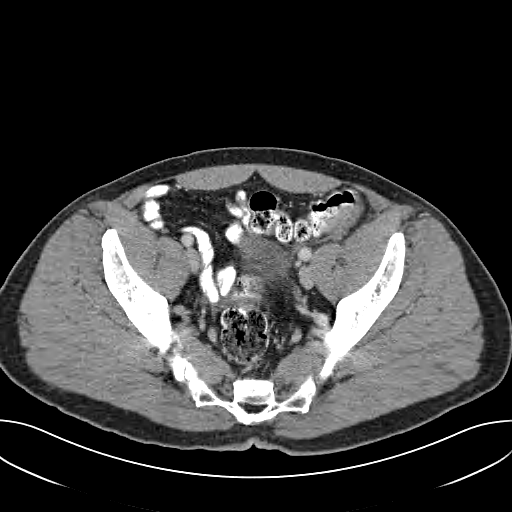 CT image | Image size 512x512
colon tumor: rect(320, 201, 363, 236)